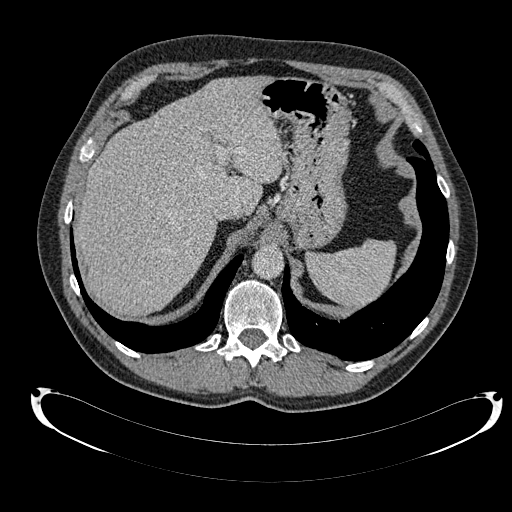
CT, Liver
Liver at rect(76, 75, 284, 315).